Image size 240x240; Slice index 107; Head
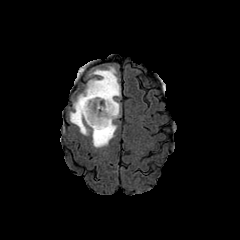
FLAIR magnetic resonance.
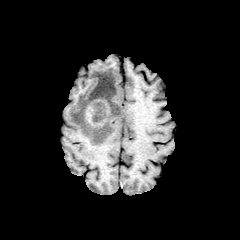
T1-weighted MR image.
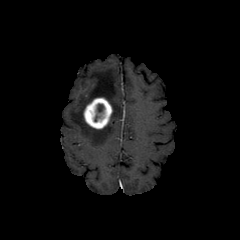
Post-contrast T1-weighted MR.
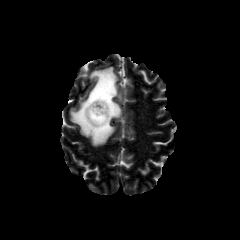
T2-weighted magnetic resonance.
{
  "enhancing_tumor": [
    "bbox=[83, 97, 113, 129]"
  ],
  "edema": [
    "bbox=[69, 66, 121, 147]"
  ]
}